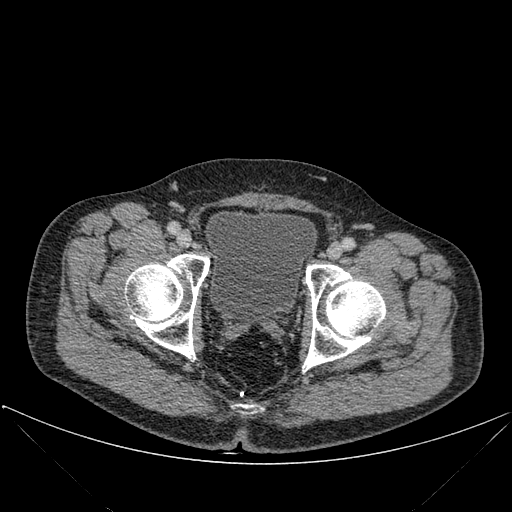
512x512; CT image

* urinary bladder: <bbox>205, 209, 317, 325</bbox>
* bone: <bbox>235, 404, 255, 412</bbox>, <bbox>302, 264, 385, 371</bbox>, <bbox>125, 254, 209, 359</bbox>